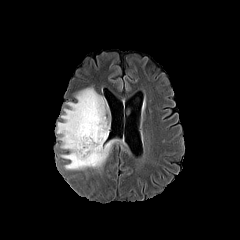
FLAIR magnetic resonance.
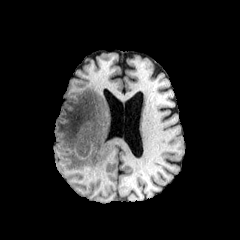
Same slice, T1-weighted MR.
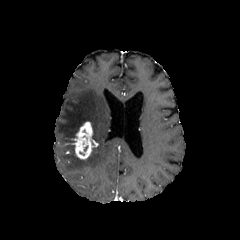
Post-contrast T1-weighted MRI.
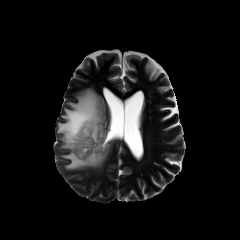
T2-weighted MR.
Brain
edema:
  - box=[57, 88, 113, 169]
enhancing_tumor:
  - box=[66, 121, 98, 160]